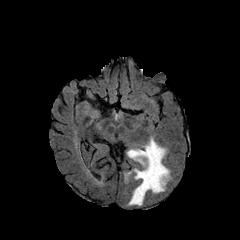
FLAIR MR image.
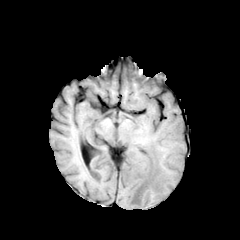
Same slice, T1-weighted MR.
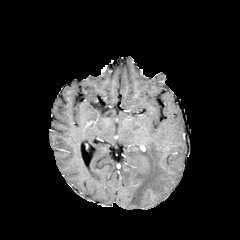
Post-contrast T1-weighted MRI.
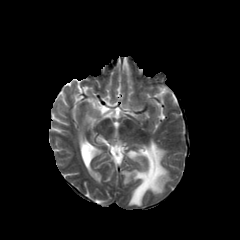
Same slice, T2-weighted magnetic resonance.
2 edema regions appear at bbox(123, 171, 131, 182); bbox(126, 138, 169, 205).